FLAIR magnetic resonance.
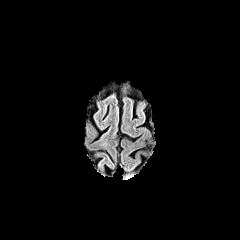
T1-weighted MRI.
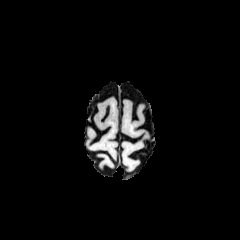
Post-contrast T1-weighted MRI.
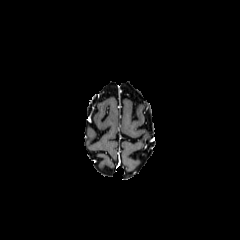
T2-weighted MRI.
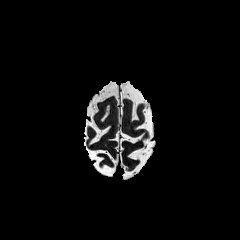
Edema: (left=122, top=174, right=133, bottom=179).